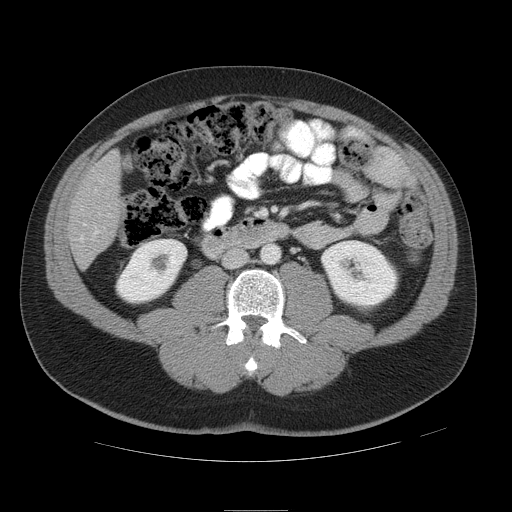

Computed tomography | 512x512 px

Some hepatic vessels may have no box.
Hepatic vessel: bounding box rect(81, 237, 82, 238); rect(94, 231, 98, 234).